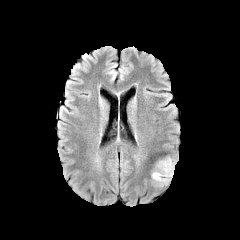
FLAIR MR.
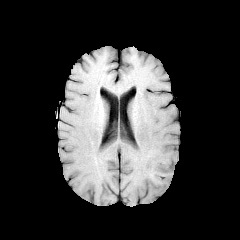
T1-weighted MR image.
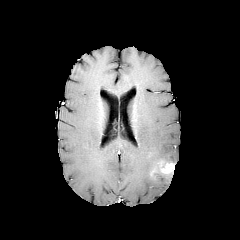
Post-contrast T1-weighted MR.
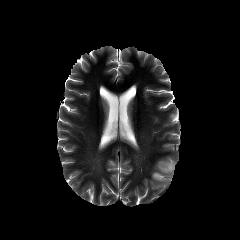
T2-weighted MRI of the same slice.
Head
The enhancing tumor is bounded by [x1=160, y1=162, x2=174, y2=173]. The edema is located at [x1=151, y1=156, x2=176, y2=186].